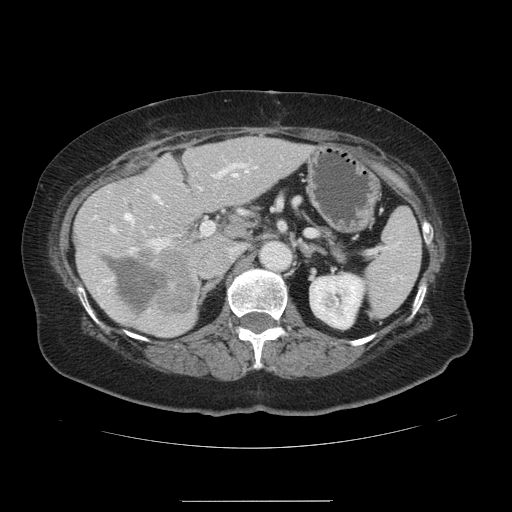
Liver | 512x512 | CT slice

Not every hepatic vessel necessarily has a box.
liver tumor: l=109, t=252, r=193, b=312 | hepatic vessel: l=153, t=194, r=160, b=202; l=110, t=227, r=115, b=231; l=124, t=214, r=133, b=222; l=253, t=166, r=255, b=167; l=200, t=217, r=215, b=235; l=149, t=237, r=168, b=248; l=212, t=163, r=248, b=176; l=196, t=186, r=201, b=189; l=232, t=173, r=236, b=176; l=129, t=248, r=135, b=254